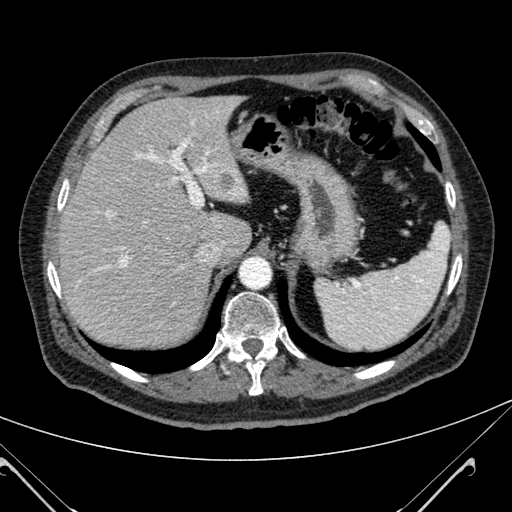
CT, 512x512

- liver lesion: x1=222 y1=175 x2=234 y2=187
- liver: x1=59 y1=94 x2=250 y2=348